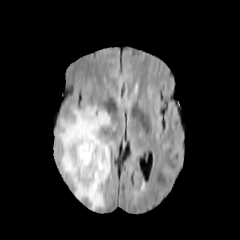
FLAIR MR.
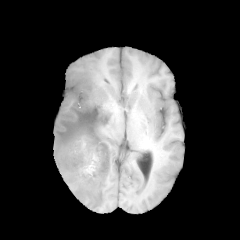
T1-weighted MRI of the same slice.
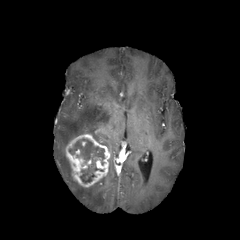
Post-contrast T1-weighted magnetic resonance of the same slice.
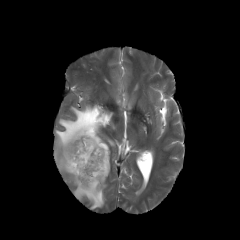
Same slice, T2-weighted MR image.
Head
The enhancing tumor is located at [65, 134, 110, 187]. The edema lies within [55, 104, 113, 208]. 2 non-enhancing tumor core regions appear at [69, 139, 104, 160], [80, 162, 104, 183].